Slice 193 of 333. CT scan slice. Field of view 306 mm wide, 1.25 mm slice spacing.
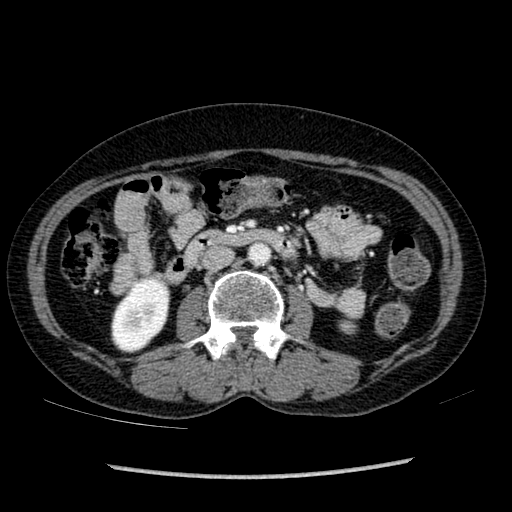

The kidney is bounded by <box>112,278,168,350</box>.